Image size 512x512; CT slice

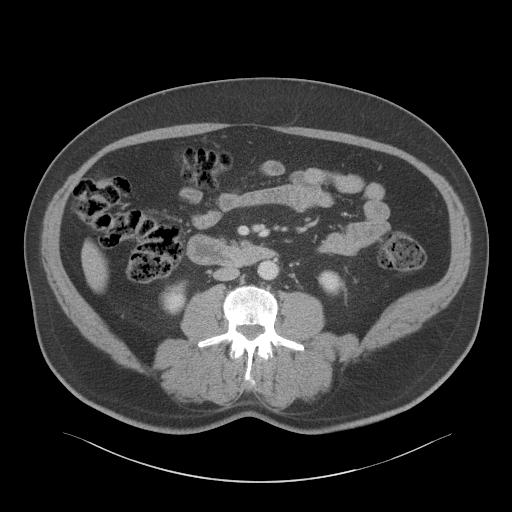

<segmentation>
  <kidney>320,272,338,290; 165,291,184,311</kidney>
  <liver>86,248,105,286</liver>
</segmentation>